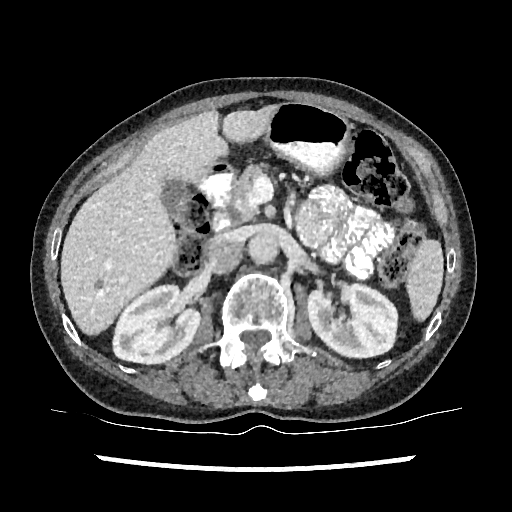
CT slice

Annotated regions:
* liver lesion: left=95, top=281, right=103, bottom=289
* liver: left=62, top=110, right=225, bottom=333; left=223, top=108, right=274, bottom=141
* kidney: left=308, top=284, right=396, bottom=356; left=110, top=286, right=199, bottom=363